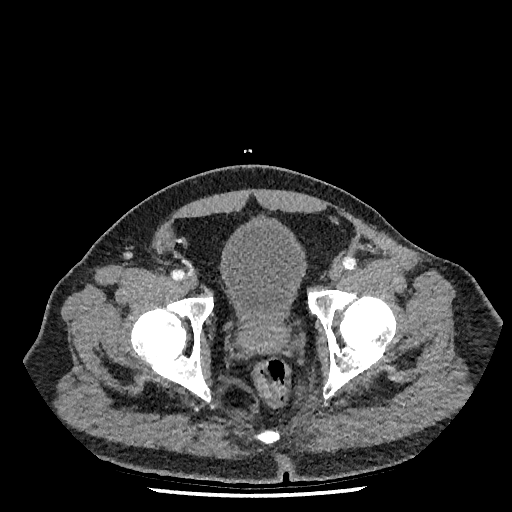

CT image. 512x512.
The urinary bladder lies within left=219, top=221, right=307, bottom=324.